Liver, CT scan slice, 512x512 px, Slice index 20 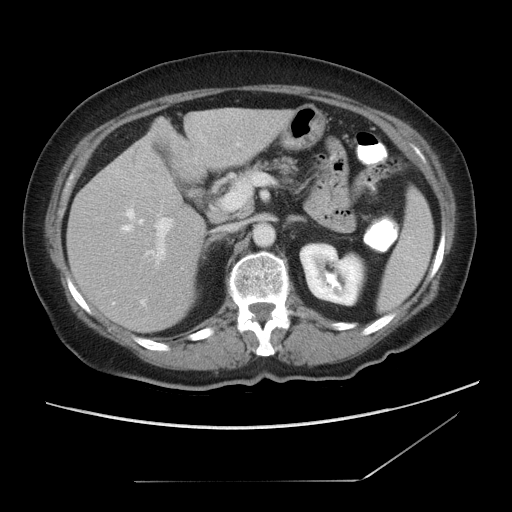

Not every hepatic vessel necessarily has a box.
Hepatic vessel: [223,191,234,209], [142,301,145,304], [139,220,142,223], [147,251,153,254], [122,225,132,231], [127,209,134,220], [155,219,171,261].